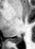

MR
posterior hippocampus: (x1=12, y1=36, x2=21, y2=43)